Image width 438 mm; Slice 16/45; CT; Abdomen
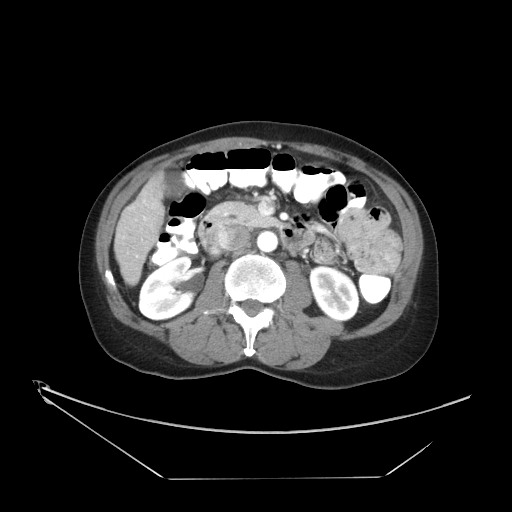
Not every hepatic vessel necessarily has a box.
The hepatic vessel appears at x1=143 y1=217 x2=145 y2=218.